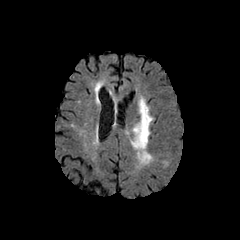
FLAIR MR image.
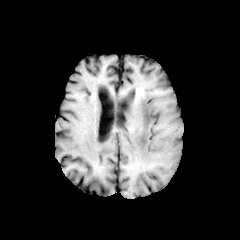
T1-weighted MR image.
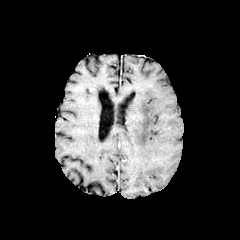
Post-contrast T1-weighted MRI of the same slice.
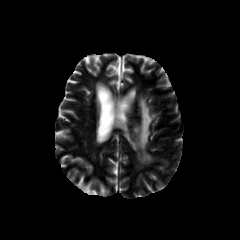
T2-weighted magnetic resonance of the same slice.
Brain
edema: [x1=124, y1=96, x2=155, y2=164]